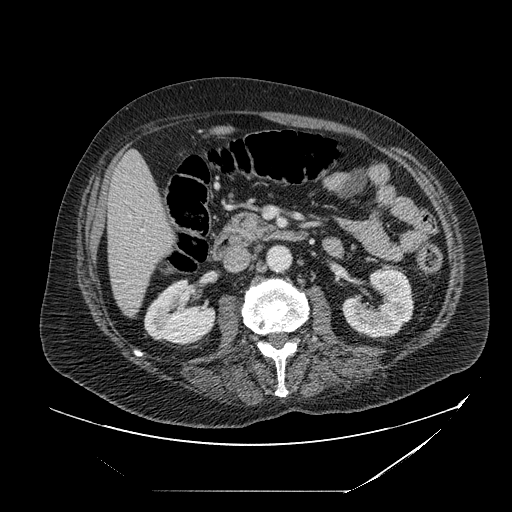
Abdomen. CT scan slice. The pancreatic tumor is at x1=247, y1=234, x2=254, y2=241. The pancreas is at x1=224, y1=213, x2=271, y2=244.